Slice index 34. Field of view 240 mm wide, 1.00 mm slice spacing.
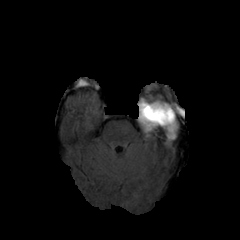
FLAIR magnetic resonance.
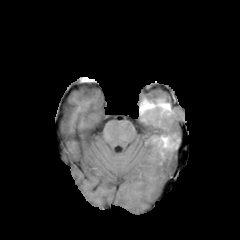
Same slice, T1-weighted MR image.
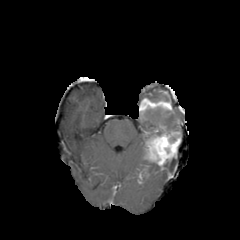
Same slice, post-contrast T1-weighted MR.
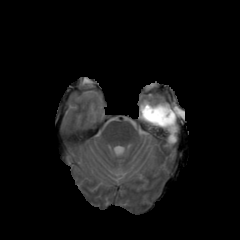
T2-weighted MR.
{
  "non-enhancing_tumor_core": [
    "139,106,174,124",
    "172,131,179,143",
    "152,131,170,143",
    "149,147,162,163"
  ],
  "enhancing_tumor": [
    "139,99,172,116",
    "148,131,177,156"
  ],
  "edema": [
    "138,104,183,135"
  ]
}